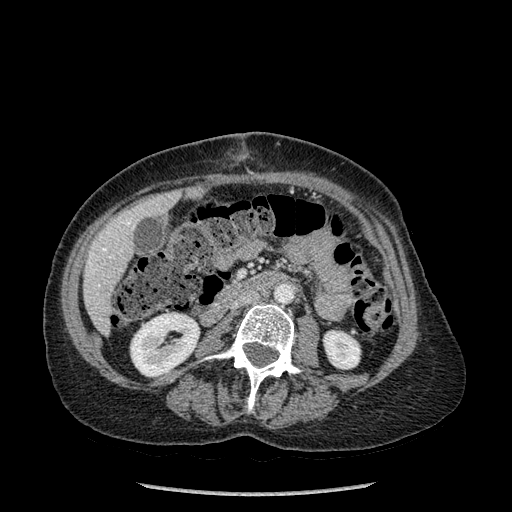

512x512 px; Computed tomography
{"kidney": ["region(324, 331, 359, 368)", "region(130, 313, 199, 376)"], "bone": ["region(205, 303, 300, 411)"], "liver": ["region(83, 192, 180, 335)"]}